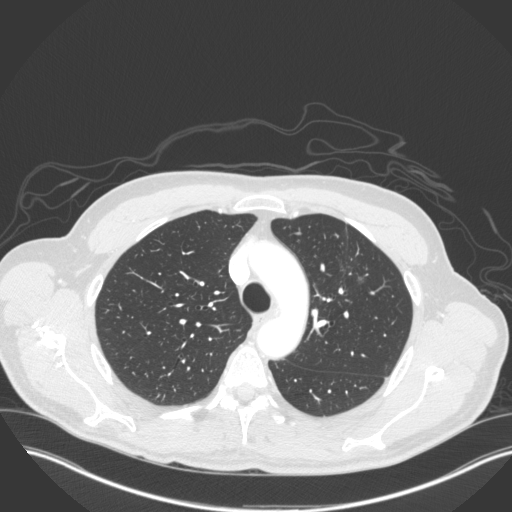
CT; Lung

Findings:
- lung tumor: x1=356 y1=273 x2=366 y2=283